CT scan slice, Abdomen 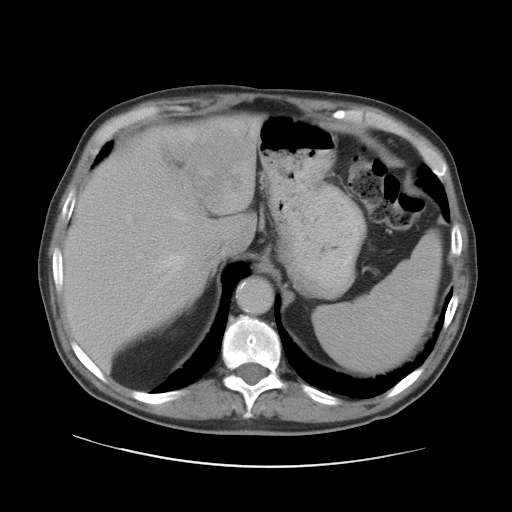 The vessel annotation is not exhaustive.
Hepatic vessel: rect(127, 215, 132, 222); rect(136, 249, 142, 259); rect(134, 307, 146, 321); rect(166, 206, 185, 220); rect(146, 193, 150, 196); rect(152, 253, 184, 292); rect(130, 325, 134, 329).
Liver tumor: rect(157, 118, 256, 211).